Head. Slice index 103.
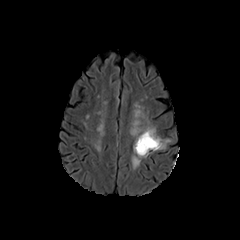
FLAIR magnetic resonance.
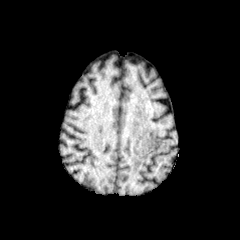
T1-weighted MR.
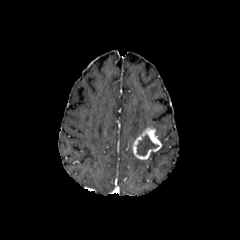
Post-contrast T1-weighted MRI.
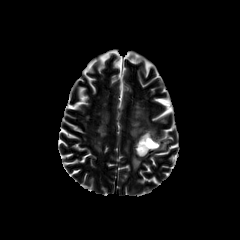
T2-weighted MRI.
3 edema regions are located at box=[131, 154, 141, 171]; box=[158, 139, 171, 150]; box=[130, 104, 150, 137]. The enhancing tumor lies within box=[133, 125, 162, 159]. The non-enhancing tumor core is located at box=[136, 134, 159, 155].